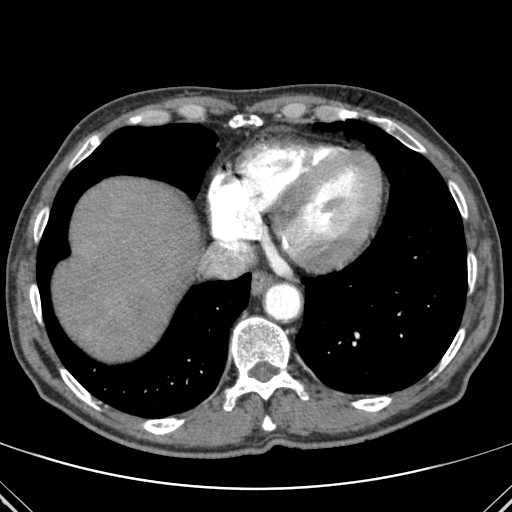

512x512; CT slice
The liver is bounded by 52,177,201,362. 14 bone regions are located at 352,397,391,411; 378,119,425,152; 468,255,476,289; 449,181,467,217; 29,285,41,321; 439,329,464,369; 142,418,184,434; 60,369,99,409; 34,208,48,241; 339,110,356,118; 262,416,275,430; 229,115,262,127; 70,136,99,165; 224,317,308,410. 2 lung regions appear at 36,123,250,417; 296,120,466,393.